Slice 93 of 164. CT.
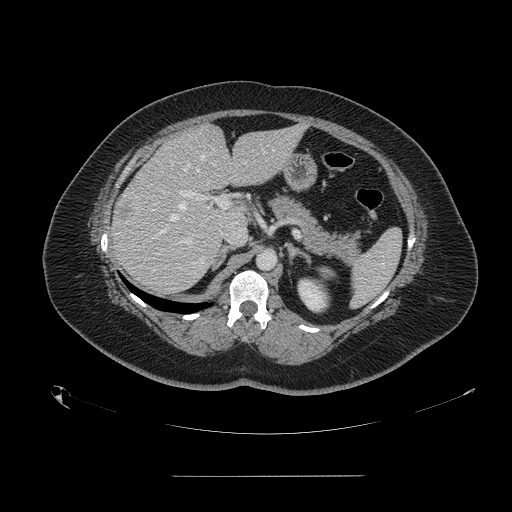

Spleen: region(351, 230, 401, 307); region(320, 268, 334, 280).